512x512 px; CT image; Slice index 79 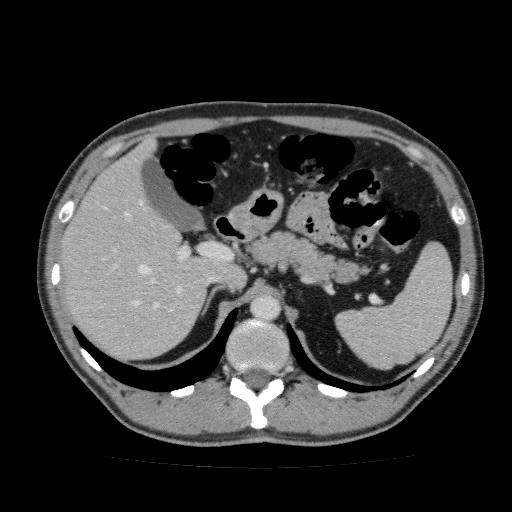
Liver at x1=59, y1=137, x2=247, y2=361.